Slice index 191, Abdomen, CT image, Image width 386 mm
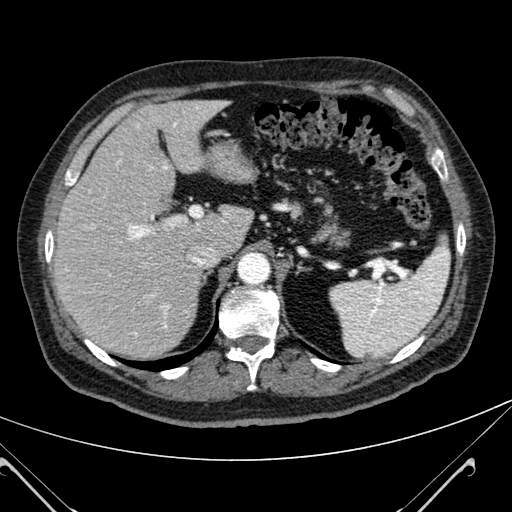 {"liver": ["52:97:248:358"]}